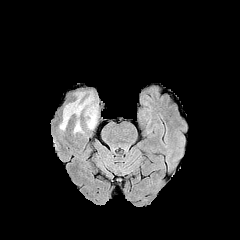
FLAIR MRI.
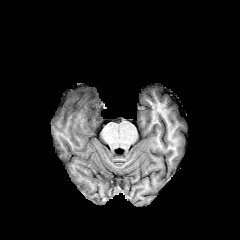
Same slice, T1-weighted MRI.
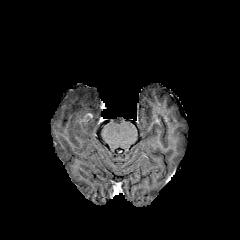
Post-contrast T1-weighted MRI of the same slice.
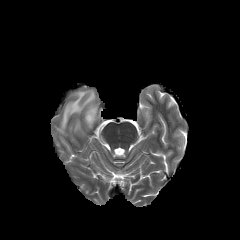
T2-weighted MRI.
Head.
edema:
  - (73, 119, 84, 134)
  - (59, 91, 98, 131)